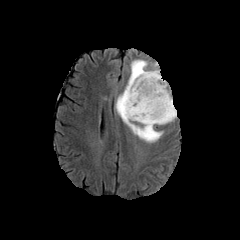
FLAIR MR.
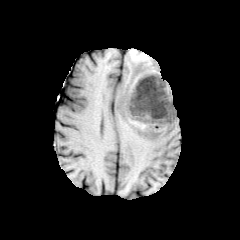
T1-weighted MR.
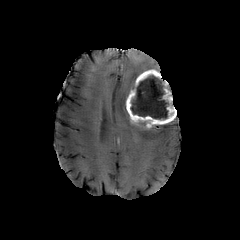
Post-contrast T1-weighted MR.
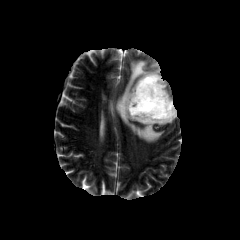
T2-weighted magnetic resonance of the same slice.
Brain
The edema lies within (x1=114, y1=59, x2=165, y2=143). The enhancing tumor appears at (x1=126, y1=69, x2=176, y2=129). The non-enhancing tumor core is bounded by (x1=130, y1=75, x2=169, y2=119).